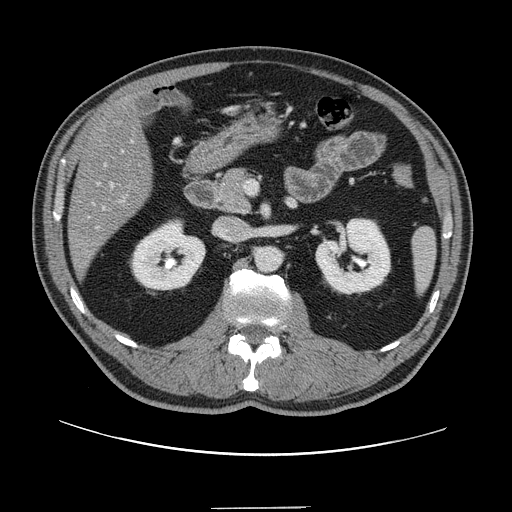
512x512 px, CT slice

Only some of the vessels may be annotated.
{"liver_tumor": ["bbox(66, 207, 98, 236)"], "hepatic_vessel": ["bbox(97, 183, 99, 185)", "bbox(119, 198, 124, 201)", "bbox(131, 141, 132, 142)", "bbox(103, 207, 104, 209)", "bbox(111, 184, 113, 187)", "bbox(122, 151, 123, 152)"]}